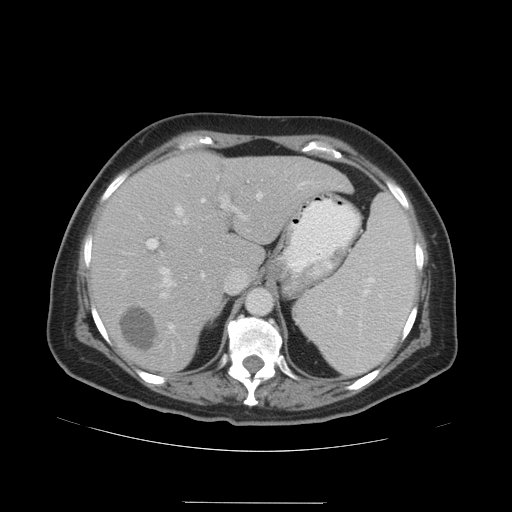

CT image.

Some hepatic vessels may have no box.
[15/17] hepatic vessel: (x1=161, y1=278, x2=175, y2=286), (x1=199, y1=249, x2=202, y2=251), (x1=160, y1=293, x2=165, y2=296), (x1=202, y1=273, x2=204, y2=278), (x1=173, y1=221, x2=178, y2=222), (x1=221, y1=204, x2=224, y2=207), (x1=147, y1=239, x2=157, y2=249), (x1=175, y1=206, x2=182, y2=214), (x1=256, y1=193, x2=261, y2=199), (x1=232, y1=206, x2=247, y2=219), (x1=201, y1=199, x2=204, y2=201), (x1=298, y1=181, x2=312, y2=188), (x1=182, y1=220, x2=186, y2=223), (x1=160, y1=268, x2=169, y2=274), (x1=170, y1=323, x2=174, y2=332) | liver tumor: (x1=218, y1=164, x2=227, y2=171), (x1=121, y1=310, x2=156, y2=348)